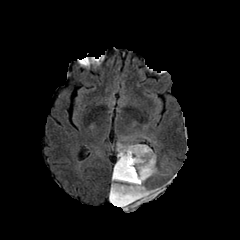
FLAIR magnetic resonance.
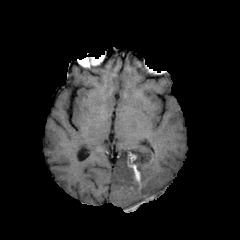
T1-weighted magnetic resonance.
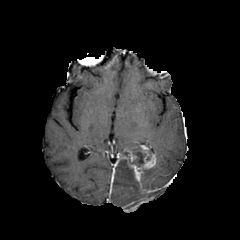
Post-contrast T1-weighted magnetic resonance.
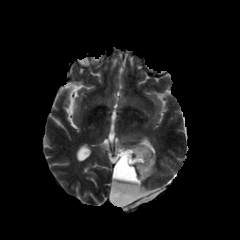
T2-weighted MRI.
Brain.
The non-enhancing tumor core is bounded by (x1=109, y1=147, x2=153, y2=209). 3 edema regions appear at (x1=114, y1=180, x2=139, y2=195), (x1=142, y1=164, x2=164, y2=198), (x1=116, y1=143, x2=139, y2=153). 3 enhancing tumor regions appear at (x1=132, y1=164, x2=141, y2=183), (x1=143, y1=155, x2=153, y2=168), (x1=112, y1=152, x2=121, y2=181).